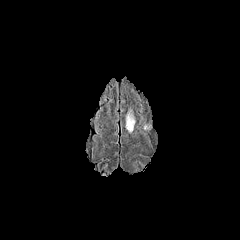
FLAIR magnetic resonance.
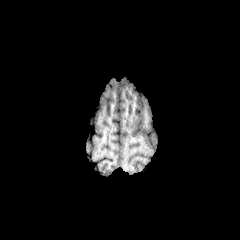
T1-weighted magnetic resonance of the same slice.
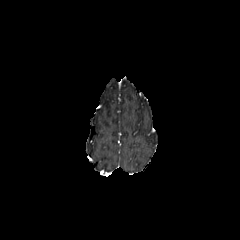
Post-contrast T1-weighted magnetic resonance of the same slice.
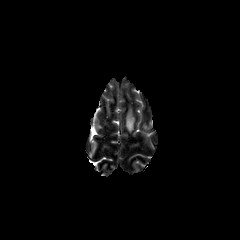
T2-weighted MR.
The edema lies within l=126, t=115, r=134, b=130.